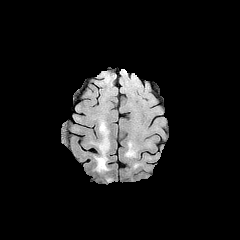
FLAIR magnetic resonance.
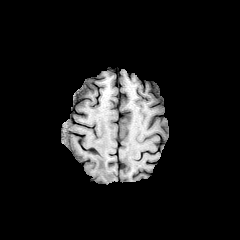
T1-weighted MR.
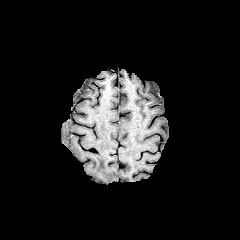
Post-contrast T1-weighted MR.
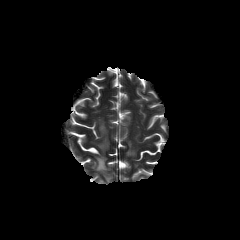
T2-weighted MR image of the same slice.
Edema: bounding box <bbox>94, 135, 109, 177</bbox>.